512x512 px | Abdomen | CT scan slice 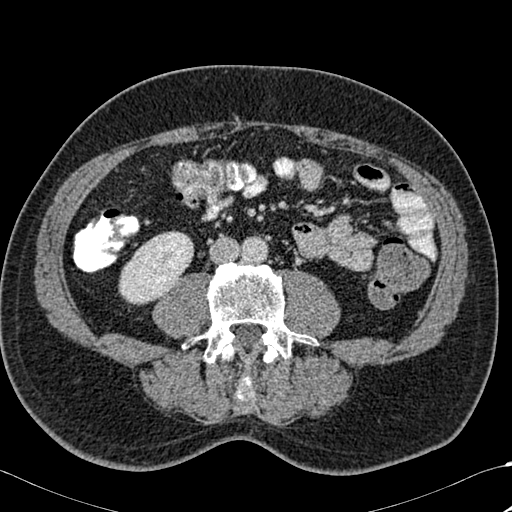
{"kidney": ["120:232:192:302"], "bone": ["190:262:314:362", "236:374:254:399"]}